FLAIR MRI.
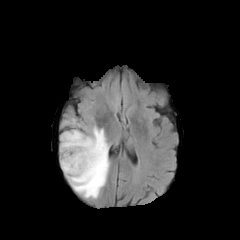
T1-weighted MRI.
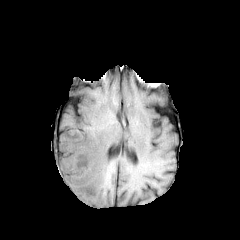
Post-contrast T1-weighted magnetic resonance.
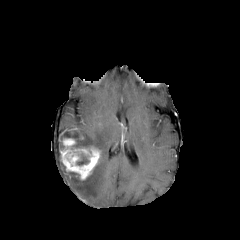
T2-weighted MRI.
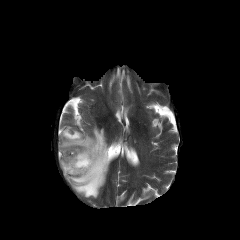
Brain
The enhancing tumor is located at <bbox>59, 137, 101, 180</bbox>. The edema is bounded by <bbox>60, 126, 109, 198</bbox>.